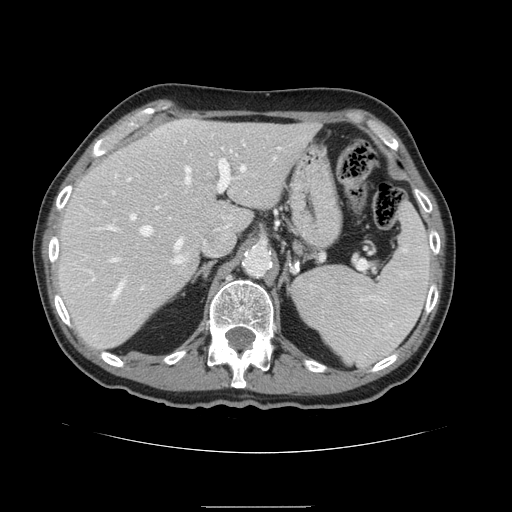
CT slice | Liver
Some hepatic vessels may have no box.
• hepatic vessel: <bbox>174, 256, 183, 262</bbox>, <bbox>241, 166, 245, 170</bbox>, <bbox>218, 159, 231, 190</bbox>, <bbox>106, 225, 115, 229</bbox>, <bbox>112, 258, 117, 260</bbox>, <bbox>157, 206, 158, 207</bbox>, <bbox>203, 239, 217, 255</bbox>, <bbox>141, 226, 151, 235</bbox>, <bbox>131, 214, 135, 219</bbox>, <bbox>175, 238, 182, 249</bbox>, <bbox>186, 166, 190, 183</bbox>, <bbox>211, 212, 245, 247</bbox>, <bbox>111, 282, 123, 298</bbox>